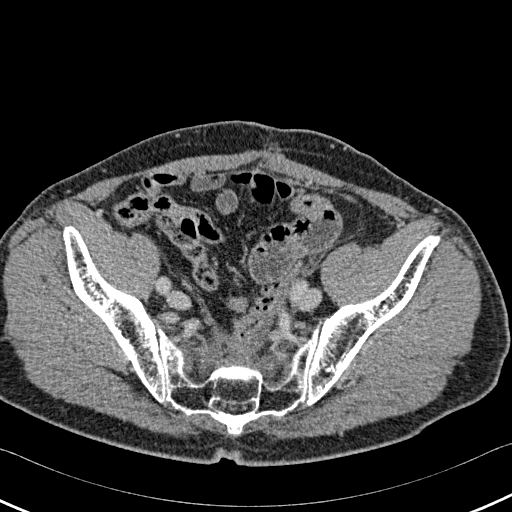
CT

<segmentation>
  <bone>63 226 439 433</bone>
</segmentation>